Brain | Image width 240 mm | 240x240 px | Slice 107/155
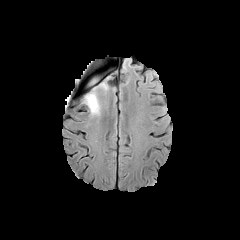
FLAIR MR image.
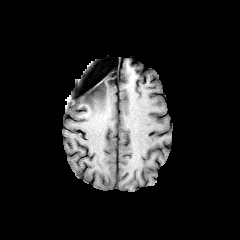
T1-weighted MRI of the same slice.
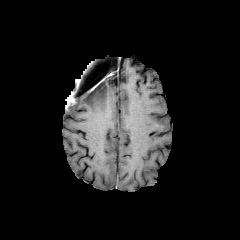
Post-contrast T1-weighted MR.
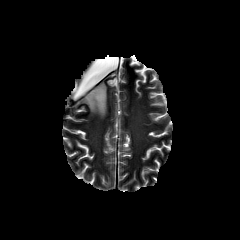
T2-weighted MR image.
edema: [82,81,108,115], [84,79,99,90] | non-enhancing tumor core: [89,85,104,107]